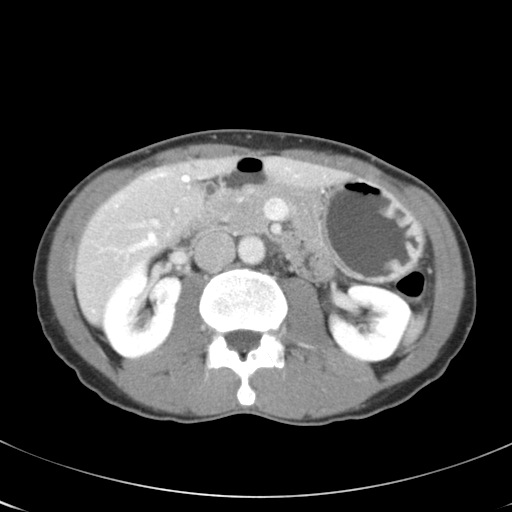 Abdomen. CT scan slice. 512x512 px.
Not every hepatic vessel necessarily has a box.
6 hepatic vessel regions are located at [x1=176, y1=209, x2=177, y2=211], [x1=152, y1=173, x2=165, y2=177], [x1=183, y1=176, x2=188, y2=181], [x1=141, y1=222, x2=143, y2=224], [x1=153, y1=221, x2=158, y2=225], [x1=131, y1=234, x2=156, y2=249].